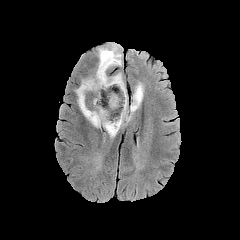
FLAIR MR image.
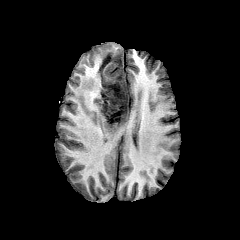
T1-weighted MR.
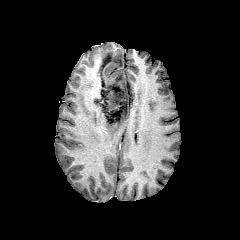
Same slice, post-contrast T1-weighted MR image.
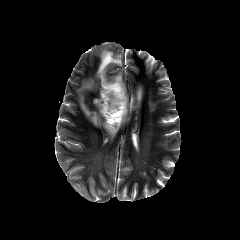
T2-weighted MRI.
non-enhancing_tumor_core:
  - 102, 56, 111, 67
  - 102, 84, 126, 123
edema:
  - 76, 44, 142, 138